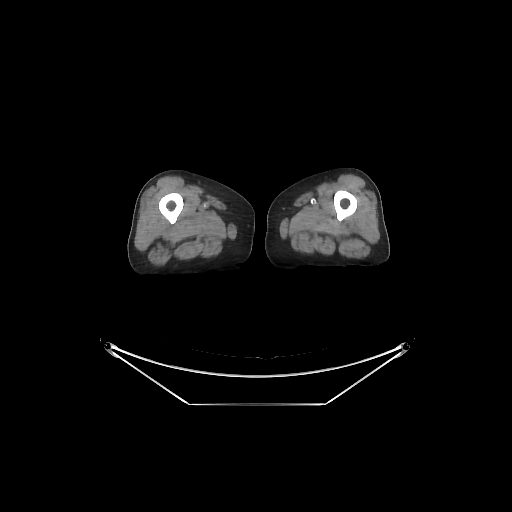 512x512 px. CT scan slice.
bone:
  - [159,193,183,223]
  - [334,190,356,221]